Brain
FLAIR MRI.
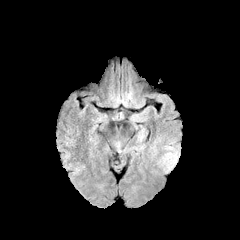
T1-weighted MR image.
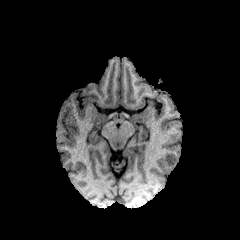
Post-contrast T1-weighted MR.
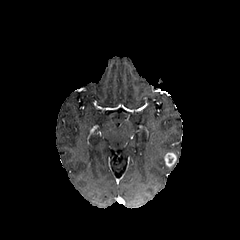
T2-weighted MRI.
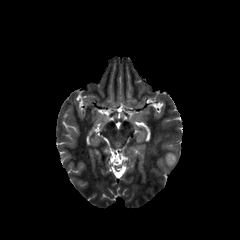
<segmentation>
  <enhancing_tumor>region(162, 152, 177, 167)</enhancing_tumor>
</segmentation>